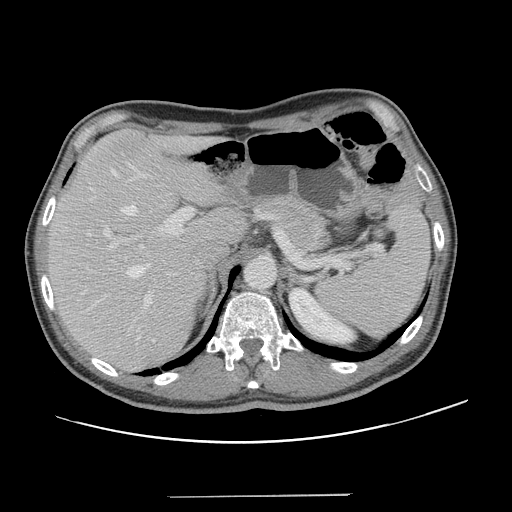

Abdomen | Image size 512x512 | CT
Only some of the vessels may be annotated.
<segmentation partial="true">
  <hepatic_vessel shown="15" total="16">(160,207,193,234), (111,168,116,175), (122,204,136,214), (87,232,90,235), (104,225,111,236), (138,336,140,338), (130,172,144,180), (127,264,149,277), (127,163,136,170), (140,244,143,248), (103,295,105,297), (144,291,151,305), (89,300,100,308), (152,339,154,341), (110,242,118,247)</hepatic_vessel>
</segmentation>